Brain | 240x240 px | Image width 240 mm
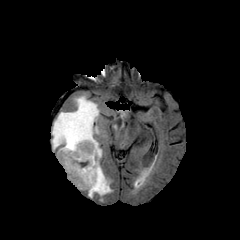
FLAIR magnetic resonance.
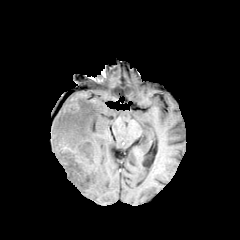
T1-weighted MRI.
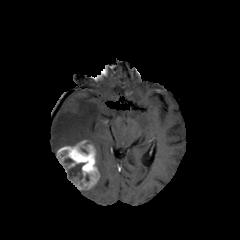
Same slice, post-contrast T1-weighted magnetic resonance.
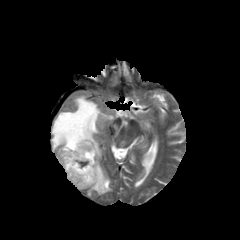
T2-weighted magnetic resonance.
<segmentation>
  <enhancing_tumor>l=56, t=140, r=100, b=190</enhancing_tumor>
  <edema>l=51, t=95, r=112, b=197</edema>
  <non-enhancing_tumor_core>l=69, t=163, r=84, b=178</non-enhancing_tumor_core>
</segmentation>